Brain, Image width 240 mm
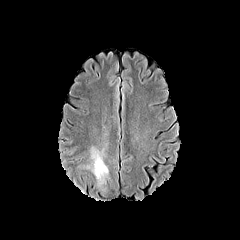
FLAIR MR image.
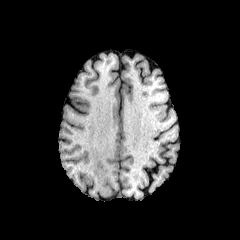
T1-weighted MR of the same slice.
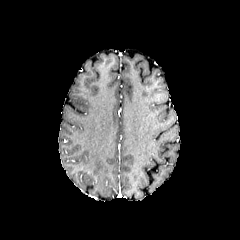
Same slice, post-contrast T1-weighted MRI.
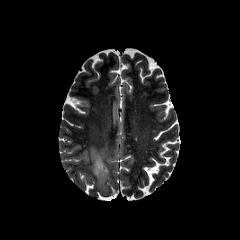
T2-weighted magnetic resonance.
The edema is bounded by [x1=91, y1=148, x2=107, y2=179].